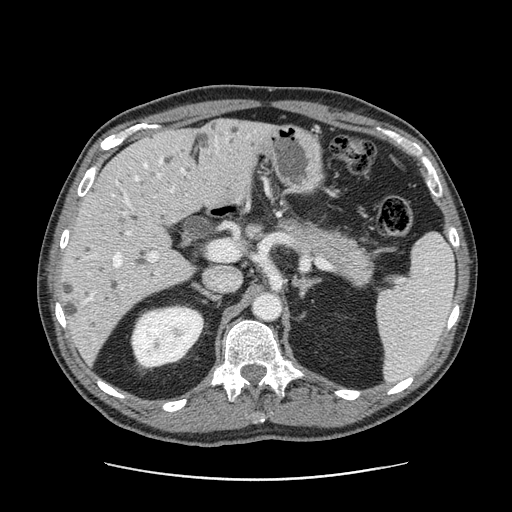

CT image

Pancreas = l=277, t=218, r=373, b=287.